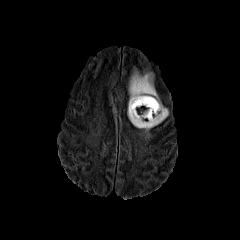
FLAIR magnetic resonance.
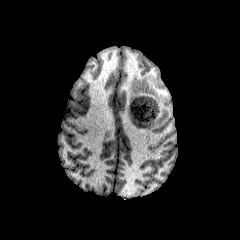
T1-weighted magnetic resonance of the same slice.
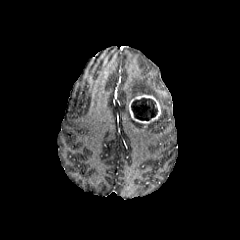
Post-contrast T1-weighted MR of the same slice.
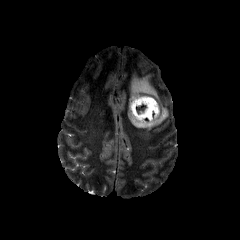
T2-weighted MR image of the same slice.
240x240 px, Brain
Non-enhancing tumor core: 131 97 158 120.
Enhancing tumor: 129 95 160 122.
Edema: 127 99 168 131, 129 73 159 102.